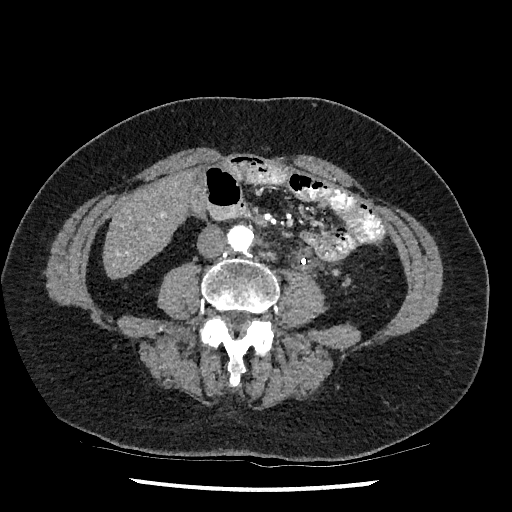
Computed tomography

The liver is bounded by <bbox>102, 169, 198, 278</bbox>.